Image size 35x50, MRI slice, Medial temporal lobe

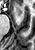 <segmentation>
  <anterior_hippocampus>15 6 21 14</anterior_hippocampus>
</segmentation>